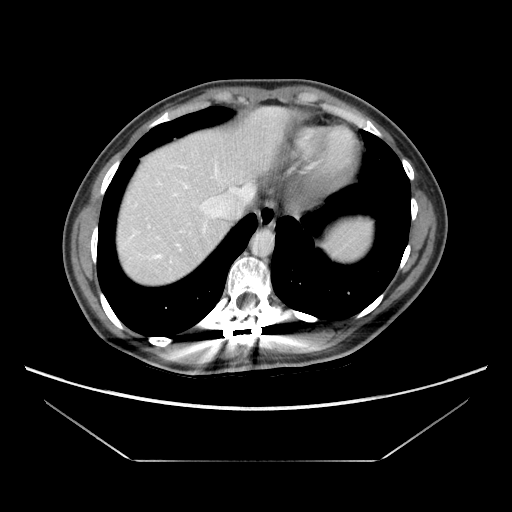 512x512 | CT slice
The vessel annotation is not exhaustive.
<segmentation>
  <hepatic_vessel>156,255,159,256; 193,185,252,218; 179,165,187,168; 202,220,206,232; 184,184,187,189; 212,162,222,183</hepatic_vessel>
</segmentation>